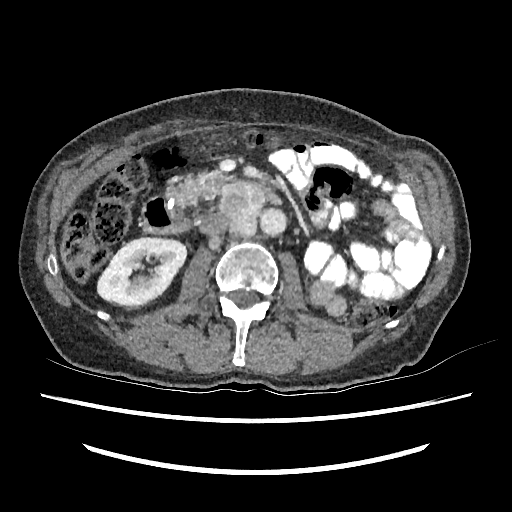

CT image | Abdomen
{
  "kidney": [
    "bbox=[97, 238, 186, 304]"
  ]
}